FLAIR MR image.
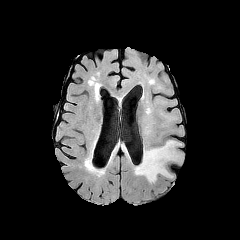
T1-weighted MR.
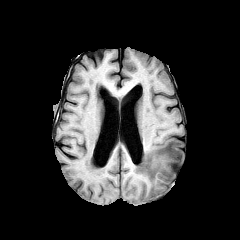
Post-contrast T1-weighted MRI.
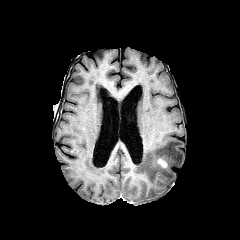
T2-weighted MR image.
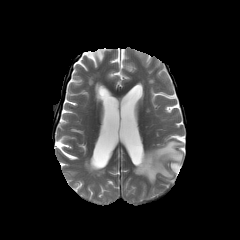
Brain
<segmentation>
  <edema><box>134,140,181,182</box></edema>
  <enhancing_tumor><box>156,158,167,168</box></enhancing_tumor>
</segmentation>